Field of view 411x411 mm, CT slice, Slice 19 of 574
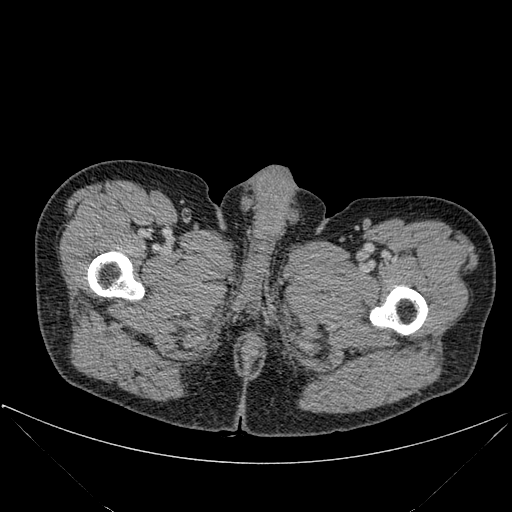

bone: l=370, t=286, r=427, b=334; l=87, t=252, r=144, b=299